Computed tomography | Field of view 392 mm wide, 2.50 mm slice spacing

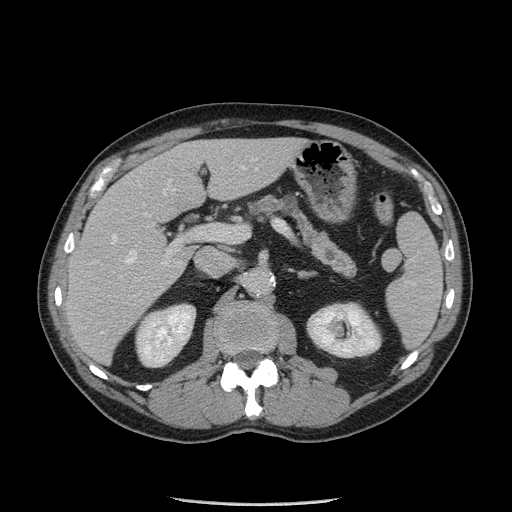

The pancreatic tumor is at bbox(282, 194, 297, 212). The pancreas is located at bbox(248, 194, 357, 278).